Slice 94 of 155 | Head | Image size 240x240
FLAIR MR.
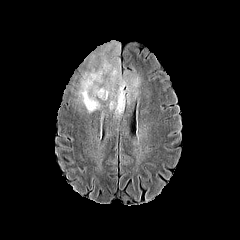
T1-weighted MRI.
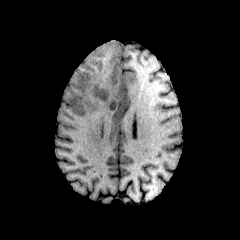
Post-contrast T1-weighted MR image.
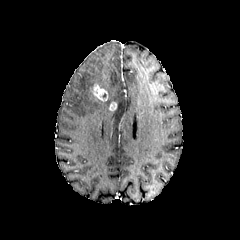
T2-weighted MRI.
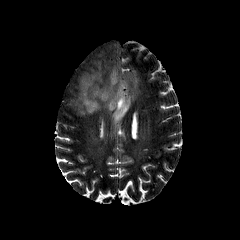
{"edema": ["77 57 139 117"], "enhancing_tumor": ["92 84 107 101", "109 102 117 110"]}